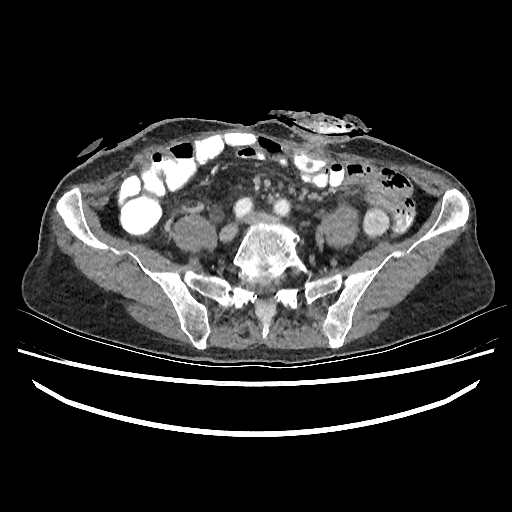 Computed tomography. Abdomen.

Kidney: bounding box [364, 209, 388, 235], [390, 251, 404, 257].